Slice 4/247. Computed tomography. 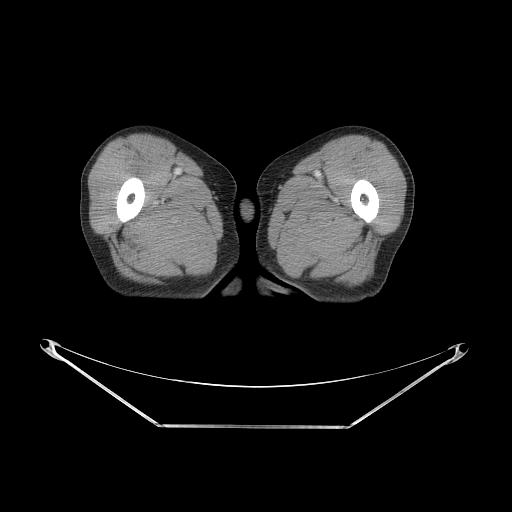
Annotated regions:
* bone: x1=116, y1=178, x2=144, y2=221; x1=351, y1=179, x2=378, y2=222